Field of view 424x424 mm; Image size 512x512; CT; Slice 67/96
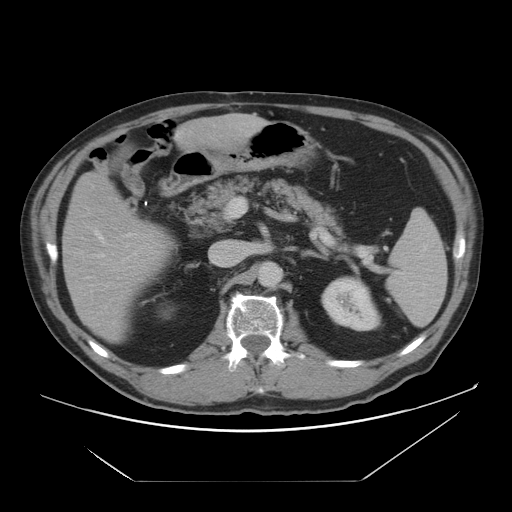
Kidney: bounding box x1=323 y1=280 x2=375 y2=329.
Liver: bounding box x1=122 y1=163 x2=128 y2=176, x1=173 y1=113 x2=271 y2=154, x1=62 y1=160 x2=176 y2=342, x1=130 y1=182 x2=139 y2=194, x1=130 y1=163 x2=143 y2=175.